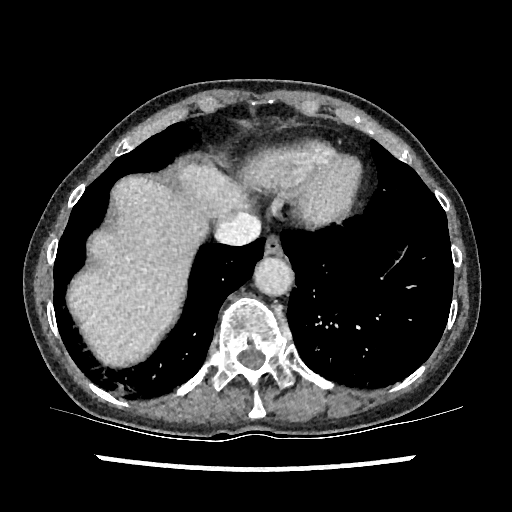
CT slice
Liver = left=68, top=162, right=267, bottom=363.